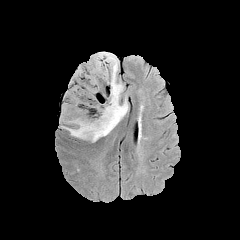
FLAIR MRI.
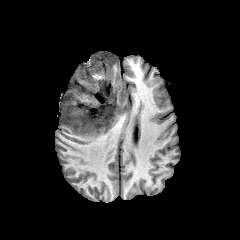
T1-weighted magnetic resonance.
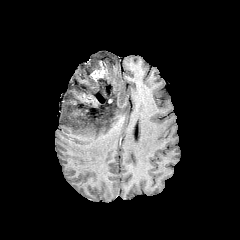
Post-contrast T1-weighted MR image of the same slice.
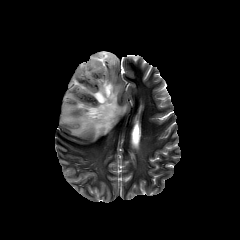
T2-weighted MR.
Head; 240x240 px
The enhancing tumor lies within 91:62:107:79. 2 non-enhancing tumor core regions are located at 78:94:115:126, 92:52:110:71. 2 edema regions are bounded by 63:52:129:142, 75:52:104:76.